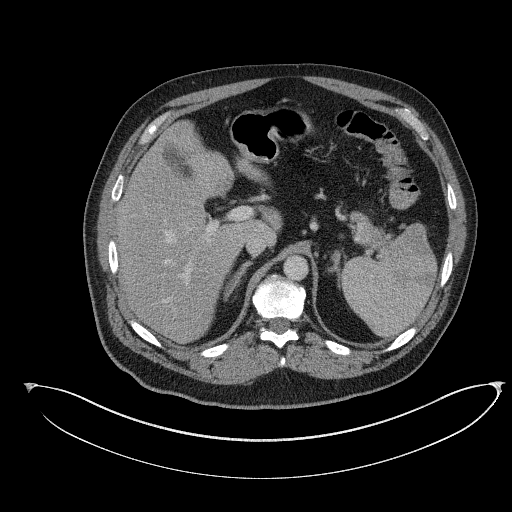 512x512; Computed tomography
Pancreatic tumor — [351, 212, 372, 242].
Pancreas — [361, 224, 387, 249].